Field of view 240x240 mm | Brain
FLAIR MR image.
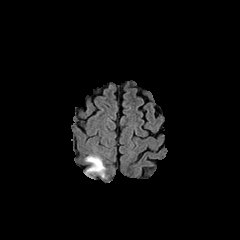
T1-weighted MR image.
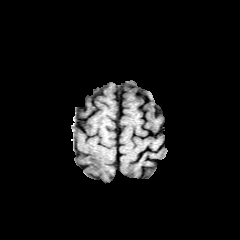
Post-contrast T1-weighted MRI.
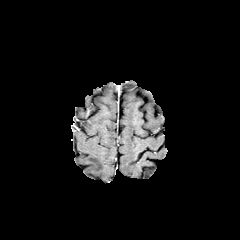
T2-weighted MRI.
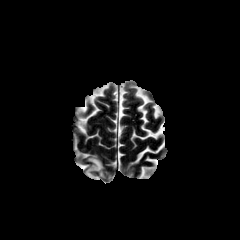
The edema is located at box=[84, 153, 107, 178].